Brain.
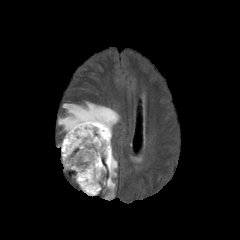
FLAIR MRI.
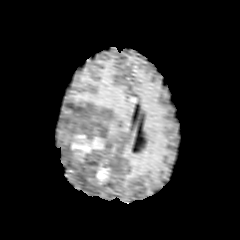
Same slice, T1-weighted MRI.
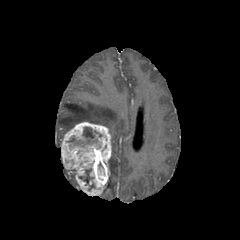
Post-contrast T1-weighted MR image of the same slice.
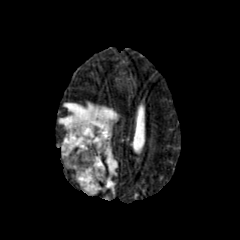
T2-weighted magnetic resonance.
The enhancing tumor appears at 60, 122, 112, 195. 2 edema regions are bounded by 105, 156, 117, 199; 58, 102, 119, 134. The non-enhancing tumor core appears at 71, 128, 98, 147.